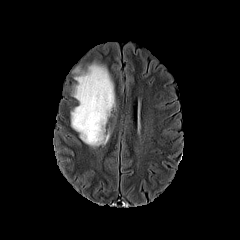
FLAIR MRI.
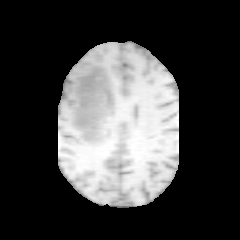
T1-weighted MRI of the same slice.
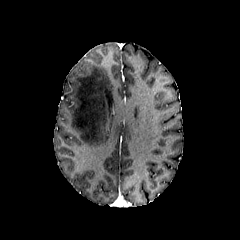
Post-contrast T1-weighted MR.
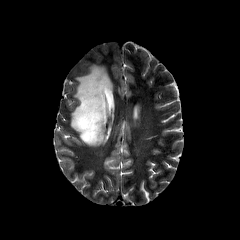
Same slice, T2-weighted magnetic resonance.
240x240.
Edema: (71, 62, 114, 148).